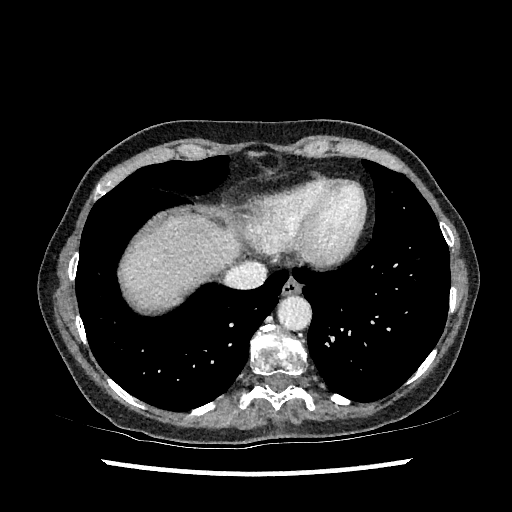 CT scan slice
The hepatic lesion is located at (left=189, top=227, right=203, bottom=233). The liver appears at (left=122, top=216, right=239, bottom=309).